Field of view 240x240 mm, Slice 126 of 155, Head
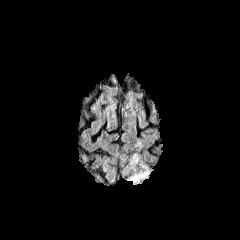
FLAIR MR.
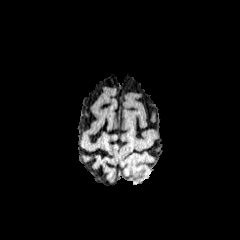
Same slice, T1-weighted magnetic resonance.
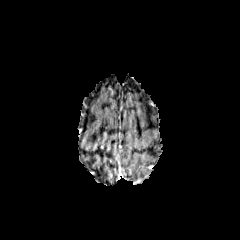
Post-contrast T1-weighted MRI.
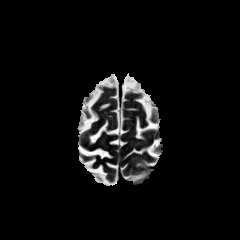
T2-weighted MR of the same slice.
<segmentation>
  <edema>x1=125, y1=162, x2=150, y2=184</edema>
</segmentation>